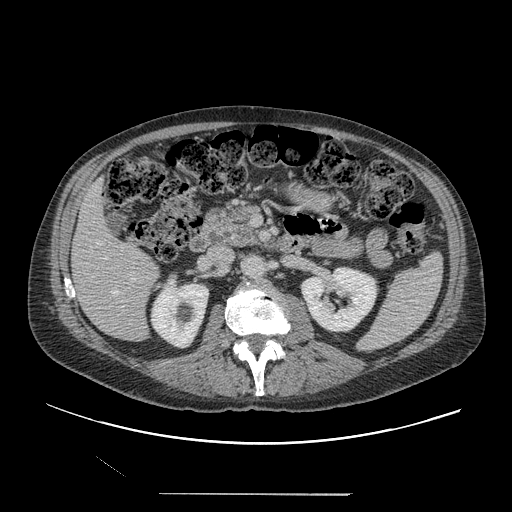
Abdomen; CT slice
pancreas: <box>209,205,260,248</box>